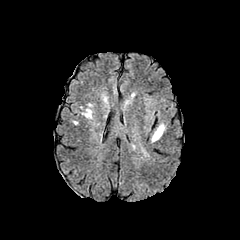
FLAIR magnetic resonance.
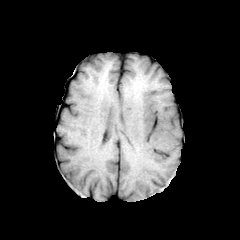
Same slice, T1-weighted MR.
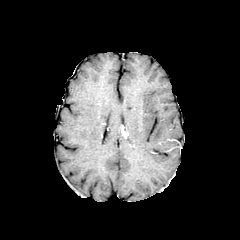
Post-contrast T1-weighted MR image.
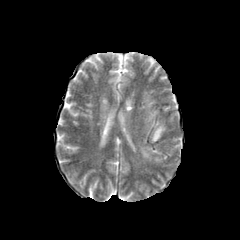
T2-weighted magnetic resonance of the same slice.
2 edema regions appear at [140, 146, 150, 158], [150, 123, 165, 143].